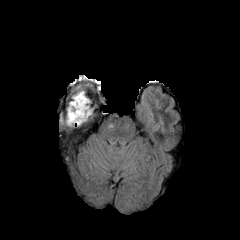
FLAIR MR.
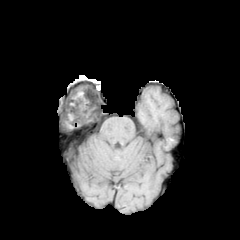
Same slice, T1-weighted magnetic resonance.
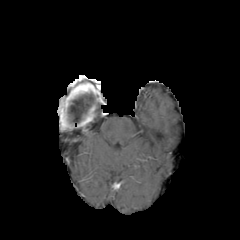
Post-contrast T1-weighted magnetic resonance.
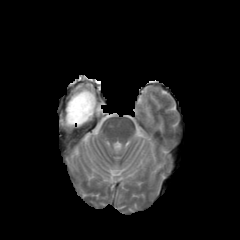
T2-weighted MRI.
240x240 | Head
{
  "non-enhancing_tumor_core": [
    "68:99:89:123"
  ],
  "edema": [
    "68:85:91:115"
  ]
}